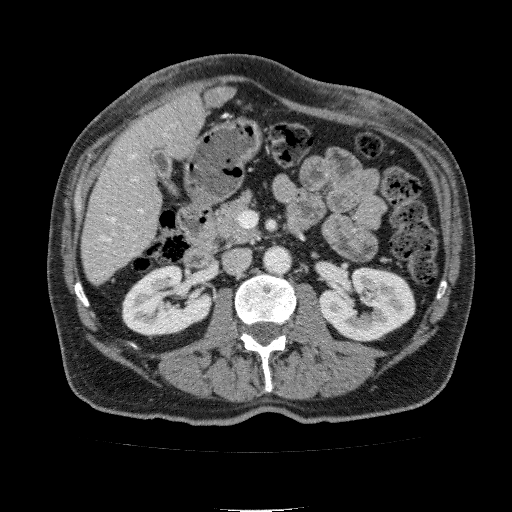 CT, Abdomen
Kidney = (123, 266, 210, 334), (320, 268, 414, 340).
Liver = (205, 85, 234, 107), (81, 90, 207, 284).